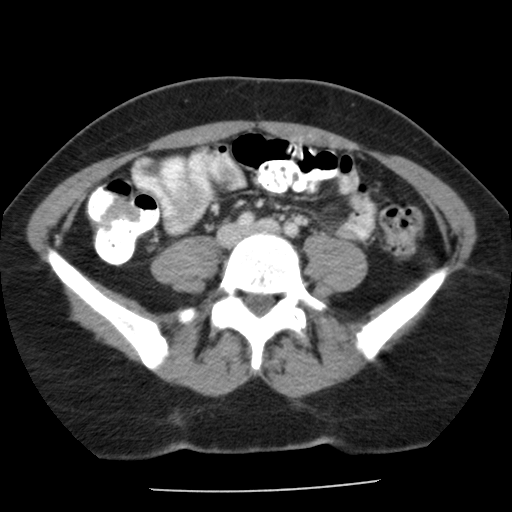 CT slice.

colon_tumor:
  - 101:198:138:230